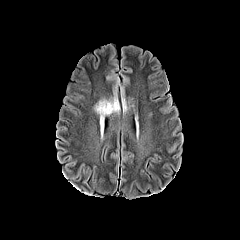
FLAIR MRI.
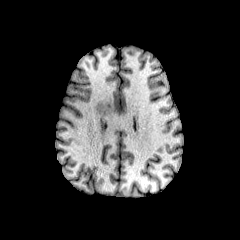
T1-weighted MR.
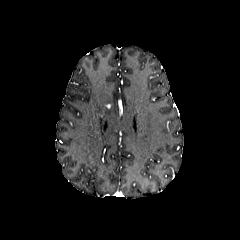
Post-contrast T1-weighted MR.
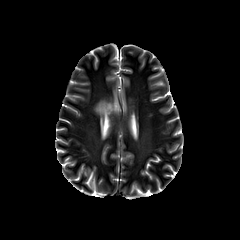
T2-weighted magnetic resonance.
Brain
edema:
  - (94,99,120,138)
  - (122,97,127,115)